Field of view 240 mm wide, 1.00 mm slice spacing. Slice 60 of 155.
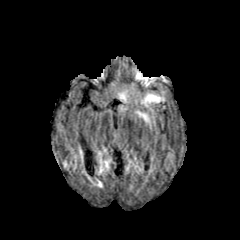
FLAIR MR.
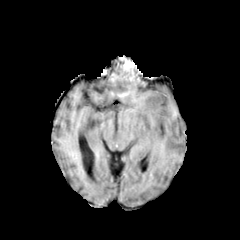
T1-weighted magnetic resonance of the same slice.
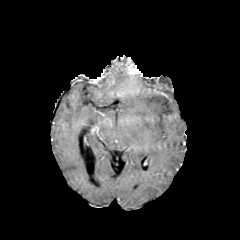
Post-contrast T1-weighted MRI.
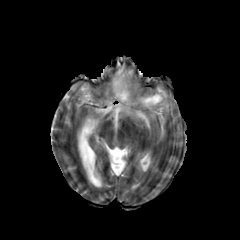
Same slice, T2-weighted MR image.
{
  "edema": [
    "137,111,149,122",
    "141,93,162,106",
    "120,91,128,102"
  ]
}